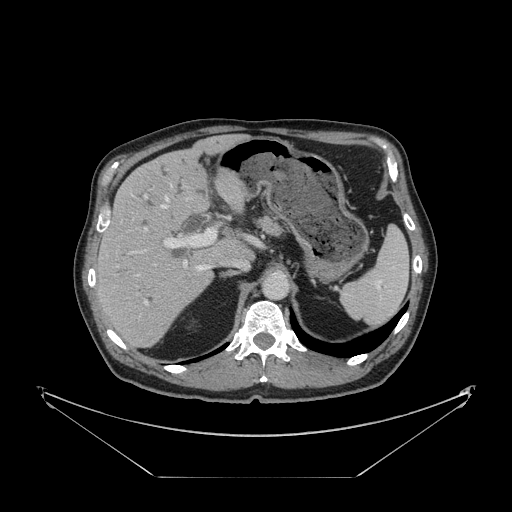 Abdomen; CT image
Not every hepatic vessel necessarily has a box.
{
  "hepatic_vessel": [
    "197,266,208,269",
    "184,261,185,265",
    "141,250,144,251",
    "161,204,166,208",
    "144,195,146,197",
    "115,264,118,266",
    "164,228,216,246",
    "165,197,167,201",
    "170,184,171,186",
    "144,228,146,230",
    "144,301,146,303"
  ]
}